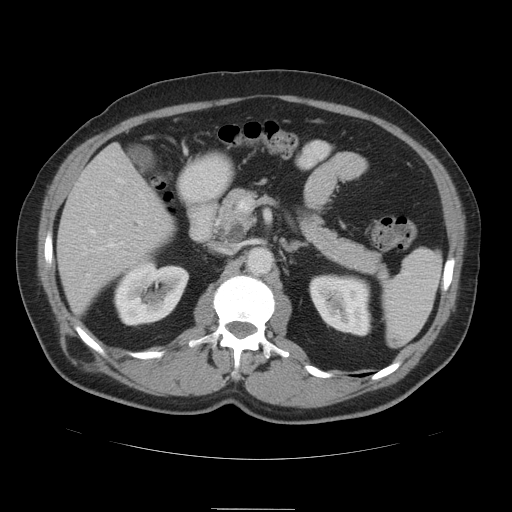 CT slice
The pancreatic tumor is located at (x1=227, y1=222, x2=244, y2=240). 2 pancreas regions are located at (x1=297, y1=207, x2=385, y2=279), (x1=212, y1=188, x2=271, y2=242).